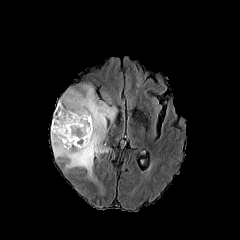
FLAIR MRI.
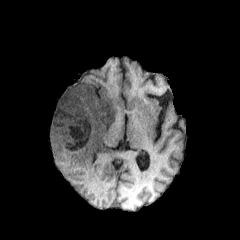
T1-weighted magnetic resonance of the same slice.
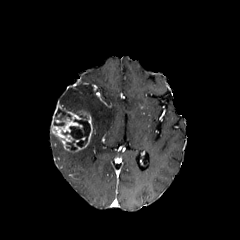
Post-contrast T1-weighted MR.
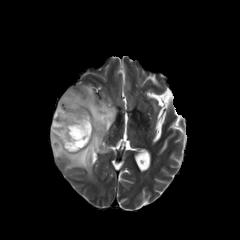
T2-weighted MR image of the same slice.
240x240 | Brain
Findings:
• enhancing tumor: [51, 110, 93, 152]
• non-enhancing tumor core: [67, 140, 77, 150], [54, 107, 70, 120], [62, 119, 90, 147]
• edema: [50, 83, 118, 183]